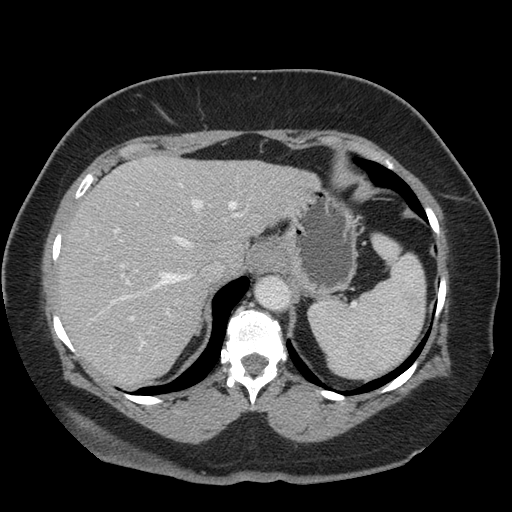 Computed tomography. Liver. 512x512. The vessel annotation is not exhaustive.
Most prominent 15 of 16 hepatic vessel regions: 114, 228, 119, 232; 126, 278, 130, 285; 153, 273, 189, 289; 121, 275, 124, 277; 193, 200, 201, 209; 130, 317, 133, 319; 234, 213, 242, 216; 121, 265, 124, 267; 175, 238, 189, 246; 179, 184, 182, 186; 101, 310, 104, 313; 166, 309, 169, 315; 140, 341, 146, 349; 112, 297, 130, 303; 230, 202, 235, 210.